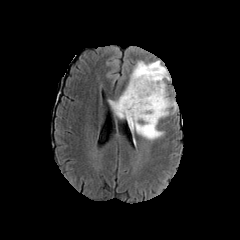
FLAIR MR image.
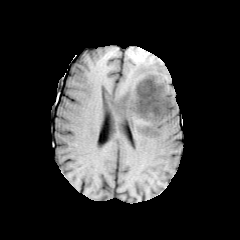
T1-weighted MR image.
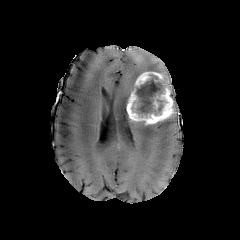
Same slice, post-contrast T1-weighted magnetic resonance.
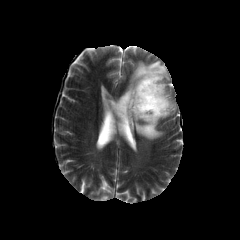
T2-weighted MR image.
Findings:
• edema: (x1=107, y1=60, x2=172, y2=141)
• non-enhancing tumor core: (x1=135, y1=77, x2=164, y2=111)
• enhancing tumor: (x1=126, y1=72, x2=174, y2=125)